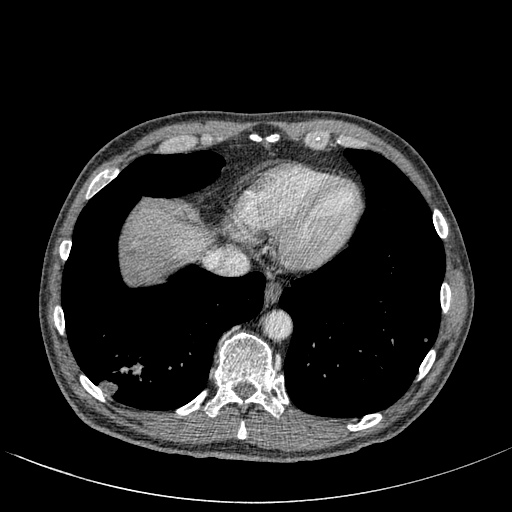
CT scan slice

{"liver": ["l=122, t=202, r=210, b=281"]}